Slice 28 of 104, Abdomen, CT scan slice
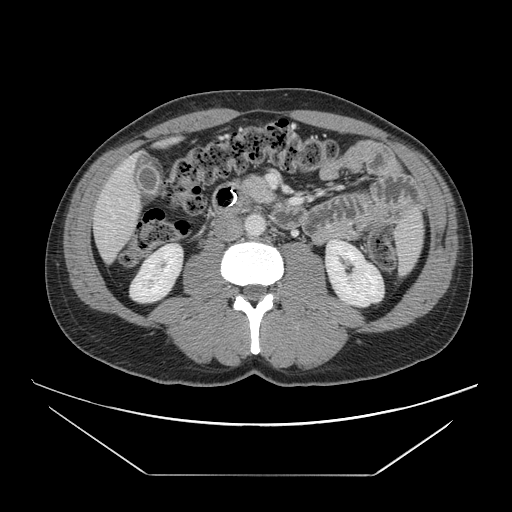 The pancreas is at (244,176,266,199).